Slice index 66
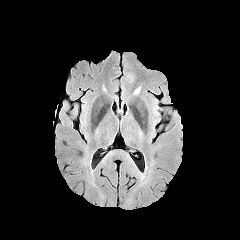
FLAIR MRI.
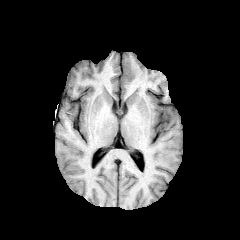
Same slice, T1-weighted magnetic resonance.
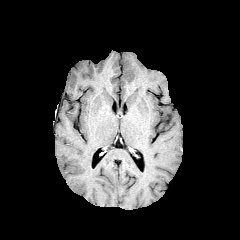
Same slice, post-contrast T1-weighted MRI.
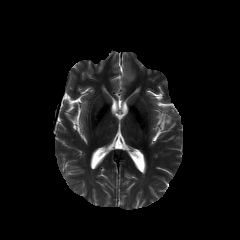
Same slice, T2-weighted magnetic resonance.
Annotated regions:
- edema: [125,71,133,79]